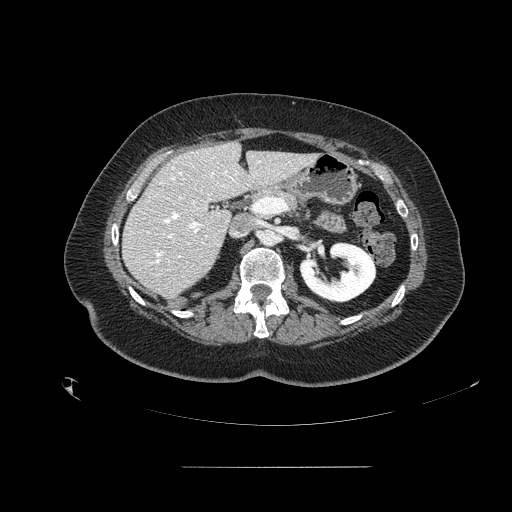 CT image | Abdomen
Pancreas = [241, 187, 299, 214].